MR image. Slice index 27.
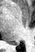

Posterior hippocampus = left=11, top=43, right=19, bottom=46.